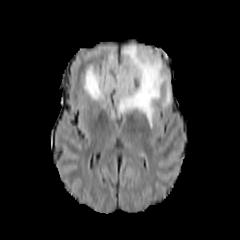
FLAIR magnetic resonance.
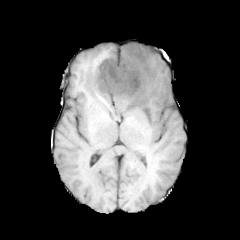
Same slice, T1-weighted MR.
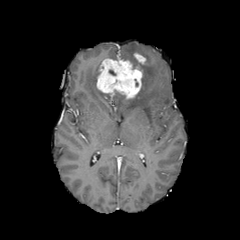
Same slice, post-contrast T1-weighted MRI.
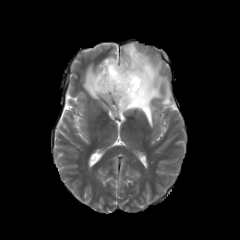
T2-weighted MRI.
240x240 px
Enhancing tumor: 97 58 142 99, 133 53 145 65.
Non-enhancing tumor core: 113 91 132 106.
Edema: 82 43 171 127.